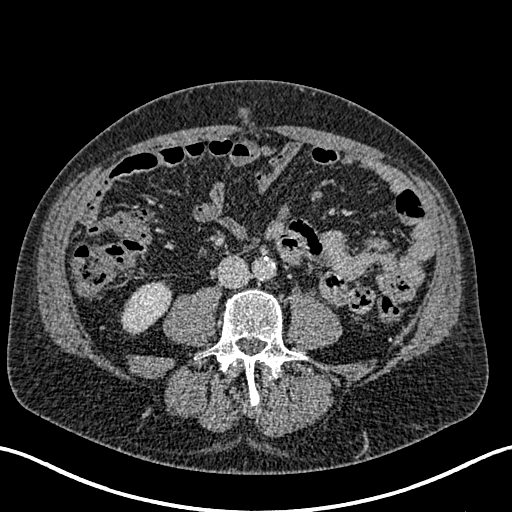

CT slice; Abdomen
kidney:
  - [121,284,169,332]